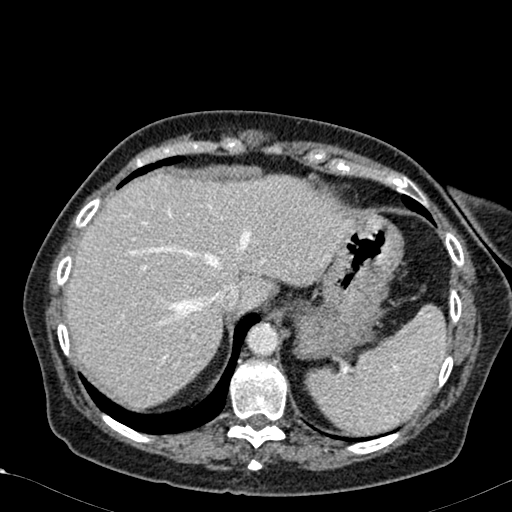

CT slice

Liver: 68:174:352:405.